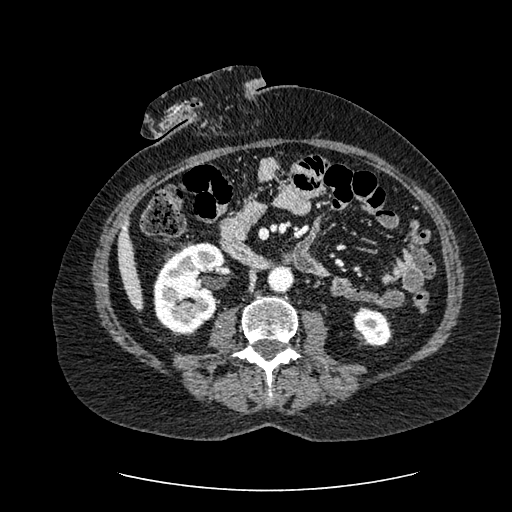

512x512 px | Liver | CT

{"kidney": ["bbox(154, 243, 223, 333)", "bbox(354, 309, 390, 344)"], "liver": ["bbox(118, 220, 142, 308)"]}